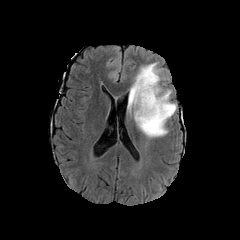
FLAIR magnetic resonance.
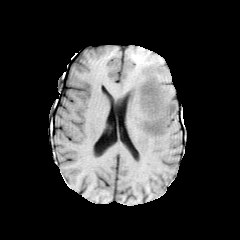
T1-weighted MR.
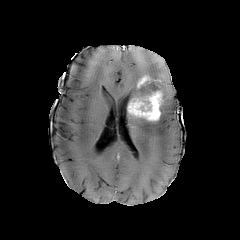
Post-contrast T1-weighted MR.
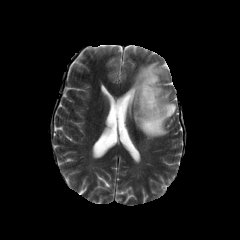
Same slice, T2-weighted MR image.
Brain, 240x240
Edema: x1=128 y1=61 x2=169 y2=101, x1=133 y1=82 x2=177 y2=138.
Non-enhancing tumor core: x1=141 y1=82 x2=157 y2=95.
Enhancing tumor: x1=137 y1=75 x2=161 y2=88, x1=128 y1=90 x2=162 y2=121.